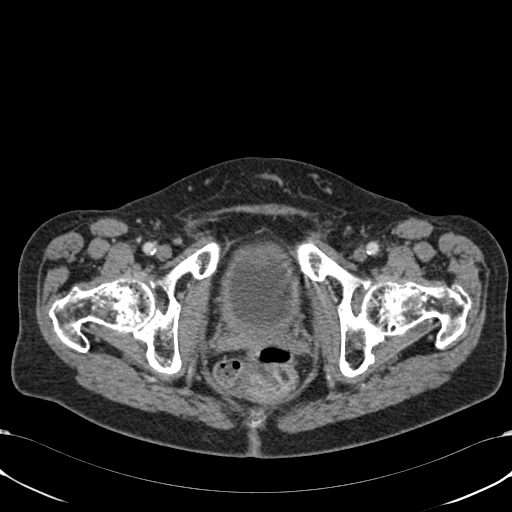
CT scan slice
{"urinary_bladder": ["229, 253, 293, 327"]}